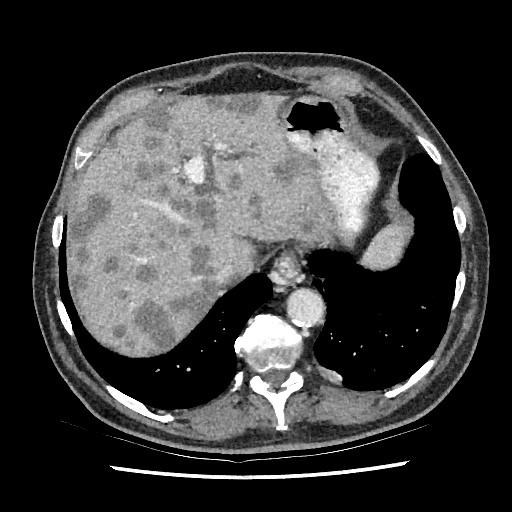

Computed tomography. Liver.

Segmented structures:
* liver: 70,94,342,354; 177,325,192,341
* hepatic lesion: 275,226,289,235; 71,193,113,296; 137,266,156,283; 273,144,316,184; 128,162,167,187; 228,173,241,189; 210,95,262,112; 131,244,215,351; 114,326,125,338; 157,186,218,249; 144,110,173,152; 249,193,262,214; 104,255,119,272; 299,219,313,232